Slice 32/47 | Image size 512x512 | CT slice

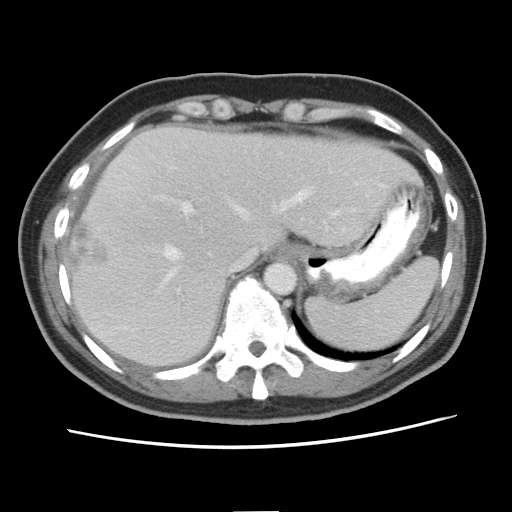
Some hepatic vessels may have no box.
Annotated regions:
* liver tumor: region(71, 219, 106, 266)
* hepatic vessel: region(353, 210, 354, 211); region(354, 182, 357, 185); region(281, 191, 308, 210); region(163, 246, 178, 260); region(177, 289, 179, 291); region(273, 206, 276, 210); region(233, 205, 247, 219); region(160, 269, 176, 288); region(330, 211, 339, 216); region(182, 202, 191, 213)